FLAIR MRI.
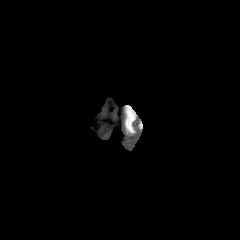
T1-weighted magnetic resonance.
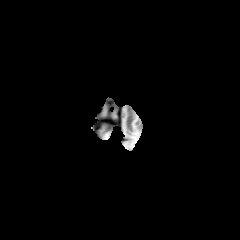
Post-contrast T1-weighted MR.
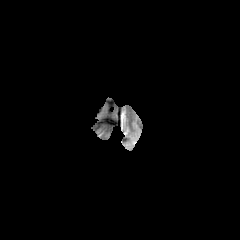
T2-weighted MRI.
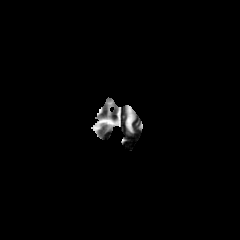
{"edema": ["[124, 105, 136, 136]"]}